240x240 px. Brain.
FLAIR MRI.
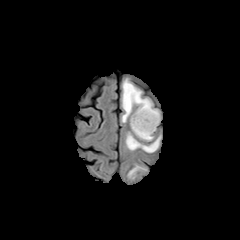
T1-weighted MRI.
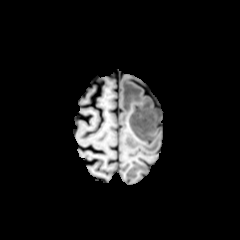
Post-contrast T1-weighted MR.
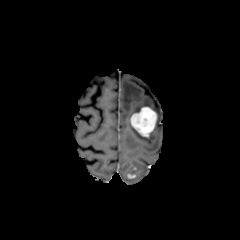
T2-weighted MR.
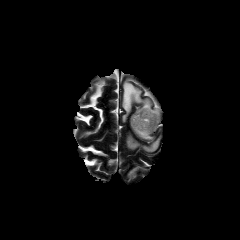
3 edema regions are bounded by box=[126, 133, 160, 152]; box=[121, 78, 152, 122]; box=[131, 126, 153, 141]. The enhancing tumor is at box=[130, 106, 157, 138].